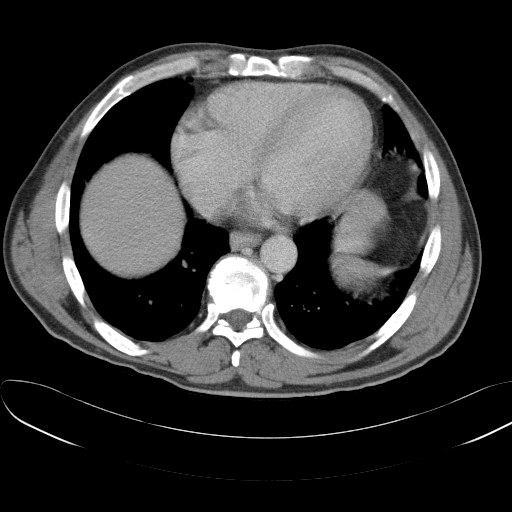 Abdomen. CT scan slice.

Spleen = (left=332, top=257, right=386, bottom=290).